Head, Slice index 94
FLAIR MR.
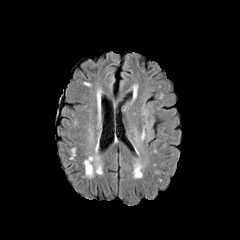
T1-weighted MR.
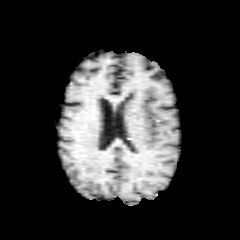
Post-contrast T1-weighted magnetic resonance.
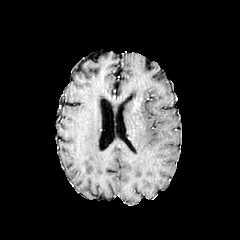
T2-weighted MR image.
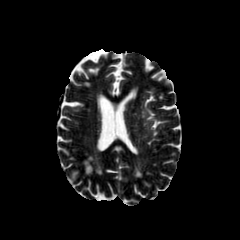
edema:
  - [142,107,150,131]